Slice 48 of 161, CT slice
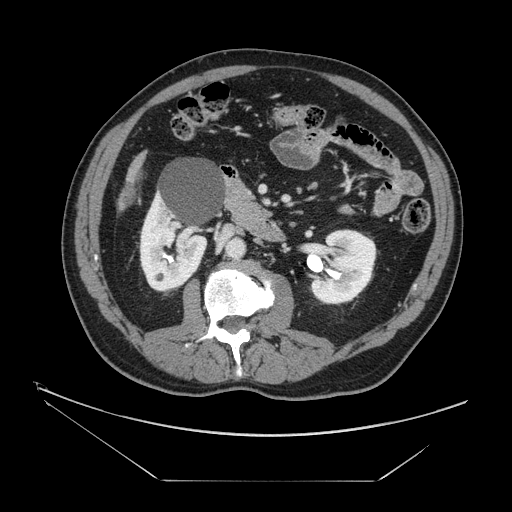 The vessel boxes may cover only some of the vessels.
The liver tumor is at l=123, t=188, r=132, b=203.